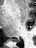 Medial temporal lobe | MR image

- posterior hippocampus: <bbox>12, 39, 19, 41</bbox>